FLAIR MR image.
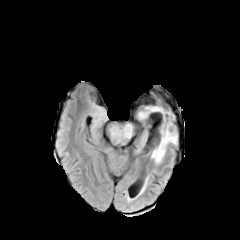
T1-weighted MRI.
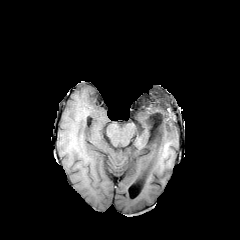
Post-contrast T1-weighted magnetic resonance.
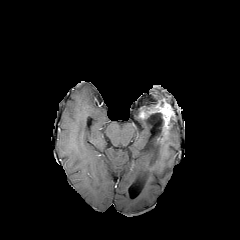
T2-weighted MR image.
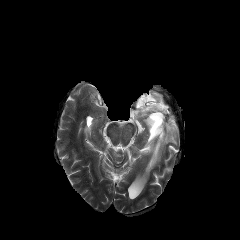
240x240 px
edema: 140:134:147:147, 144:116:157:130, 124:126:131:138, 150:125:177:164 | non-enhancing tumor core: 149:112:169:145 | enhancing tumor: 139:100:173:141